512x512 px. CT. Slice 73 of 105.
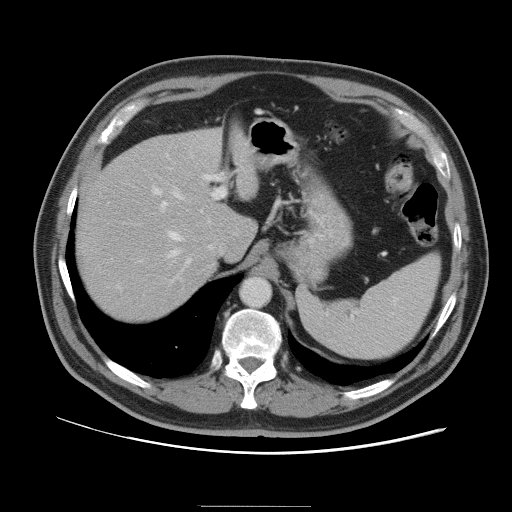
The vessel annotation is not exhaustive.
15 hepatic vessel regions are bounded by [202,174,210,179], [152,186,161,193], [161,201,167,210], [185,259,190,265], [173,188,182,199], [139,260,142,261], [117,284,120,289], [168,248,179,262], [170,273,180,281], [212,193,213,195], [200,210,201,212], [166,154,168,157], [241,167,243,169], [207,219,210,221], [169,232,183,240].